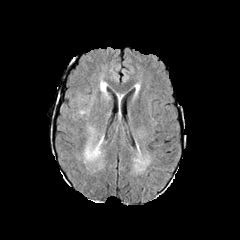
FLAIR magnetic resonance.
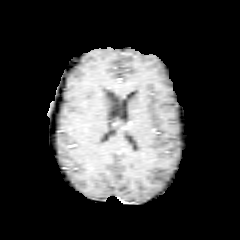
Same slice, T1-weighted MR image.
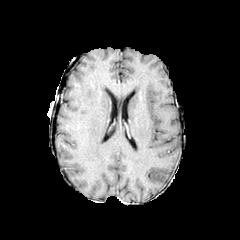
Same slice, post-contrast T1-weighted MR image.
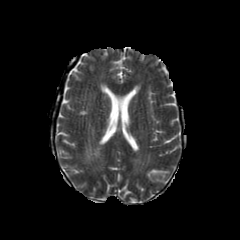
Same slice, T2-weighted magnetic resonance.
Brain
Segmented structures:
- edema: [x1=85, y1=137, x2=102, y2=158]